CT, Slice index 67 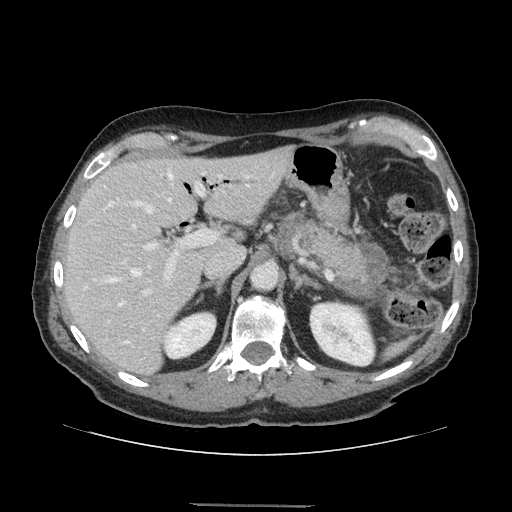 pancreas: <box>297,221,366,282</box>